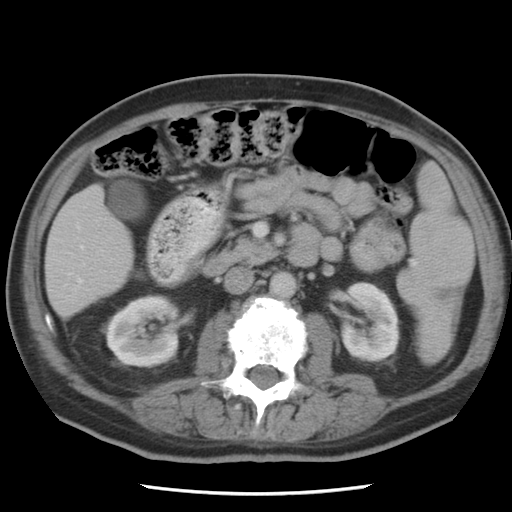 CT
{"pancreas": ["left=223, top=234, right=277, bottom=267"]}